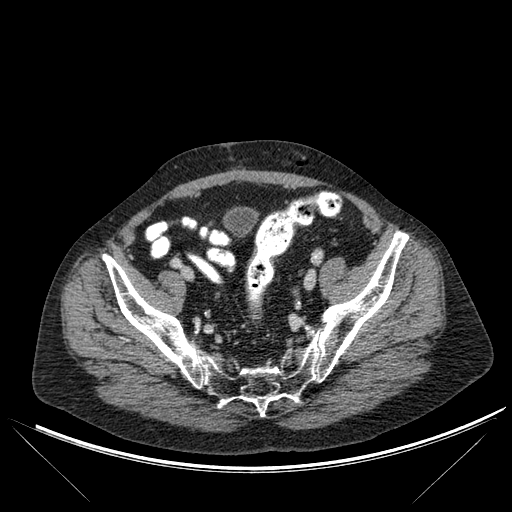
Computed tomography. Bone: bbox(102, 231, 408, 416).